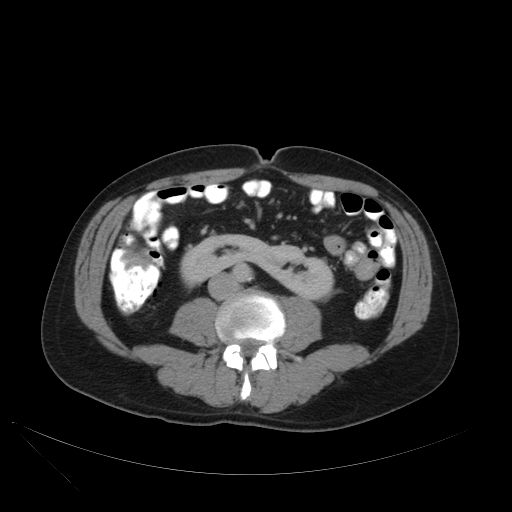

CT scan slice. Image size 512x512. Colon tumor = bbox(122, 249, 153, 269).